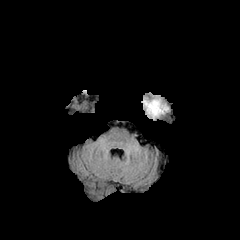
FLAIR magnetic resonance.
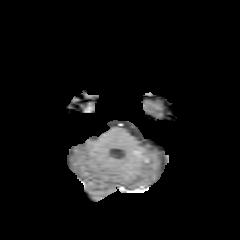
T1-weighted magnetic resonance.
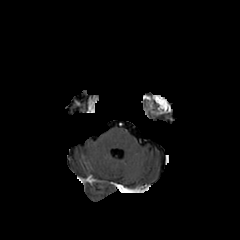
Post-contrast T1-weighted MRI.
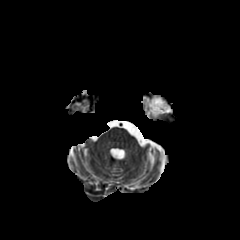
T2-weighted MRI.
Head
enhancing tumor: <bbox>145, 97, 168, 114</bbox> | edema: <bbox>143, 104, 159, 117</bbox>